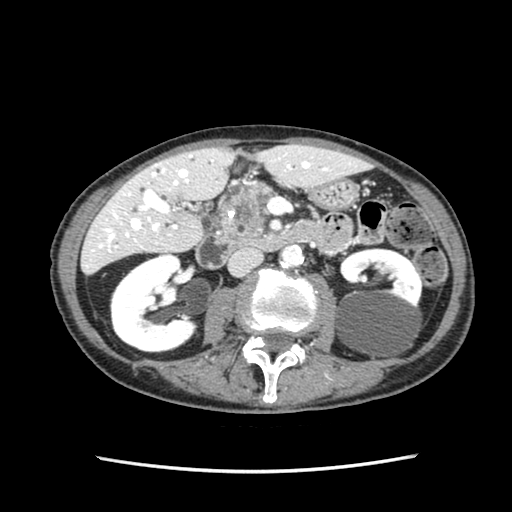 Abdomen | CT image
Pancreatic tumor — [x1=234, y1=200, x2=252, y2=224].
Pancreas — [x1=223, y1=183, x2=273, y2=237].